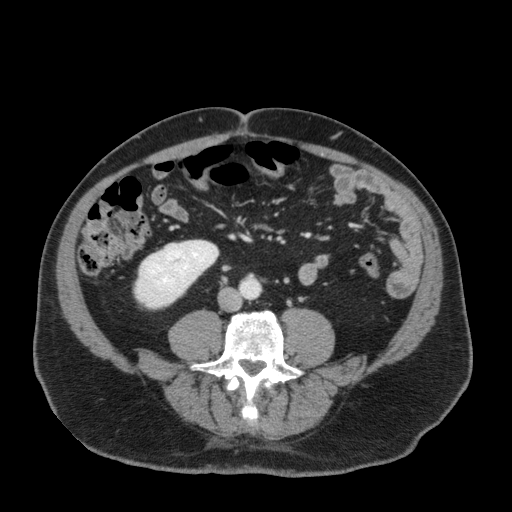 CT image | 512x512 px

The kidney appears at l=135, t=240, r=217, b=307.